Abdomen, Computed tomography, Image width 464 mm, Image size 512x512

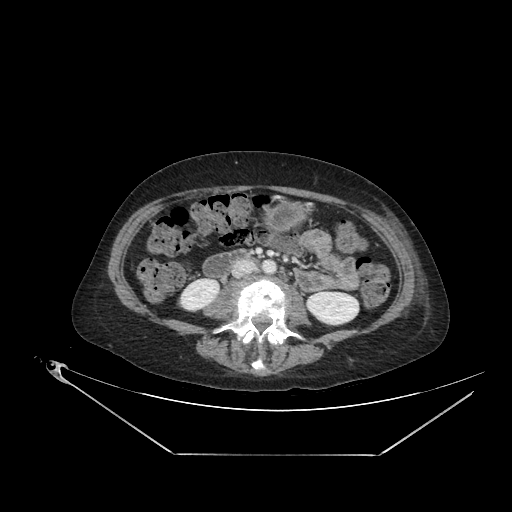
2 kidney regions are bounded by (307, 292, 358, 324), (181, 279, 218, 309).